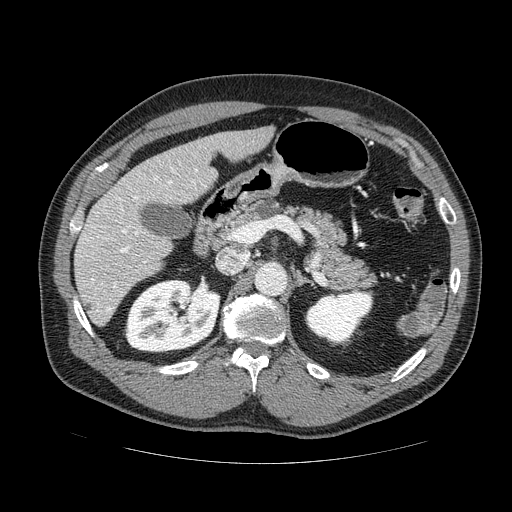

CT scan slice.
Pancreas: x1=227 y1=199 x2=379 y2=294.